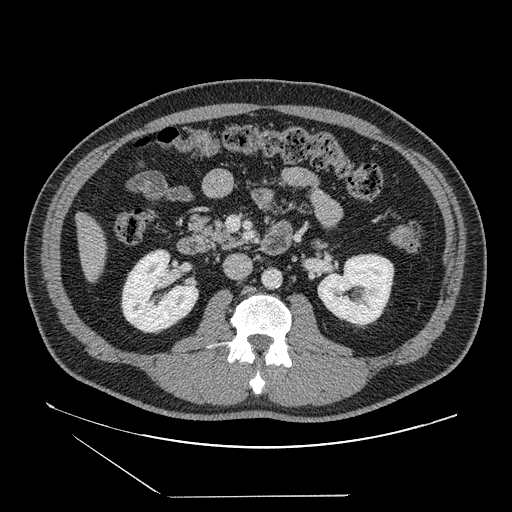

CT slice.

2 pancreas regions are located at region(186, 214, 235, 252); region(308, 237, 342, 251).